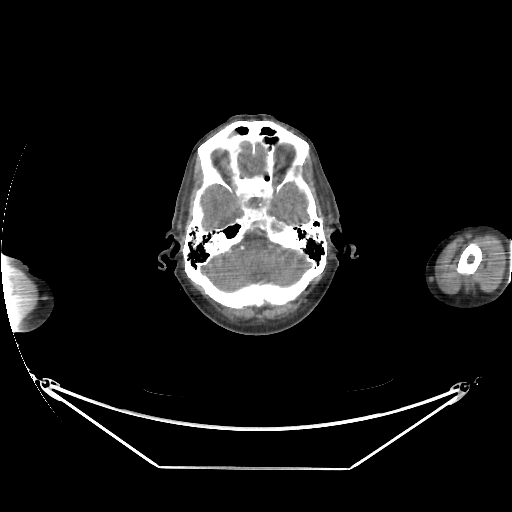

512x512 px; Head; CT scan slice

Segmented structures:
• brain: box(200, 220, 312, 292); box(199, 180, 309, 232); box(237, 139, 269, 178)